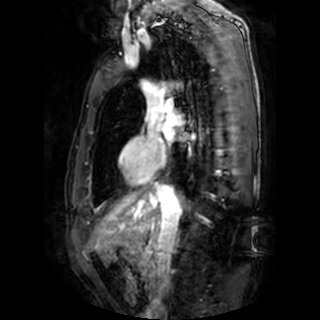
MR image; 320x320 px; Heart

Left atrium: 163,128,173,140.